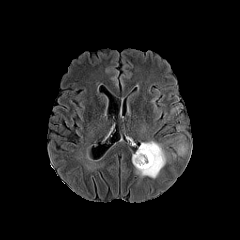
FLAIR MRI.
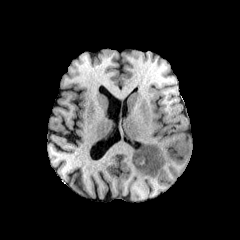
Same slice, T1-weighted MRI.
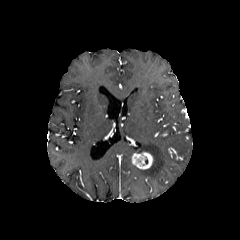
Same slice, post-contrast T1-weighted MR.
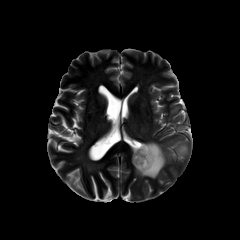
T2-weighted MR image.
Head
2 edema regions are located at [176,143,185,155], [135,141,166,178]. The enhancing tumor is at [132,152,152,169].